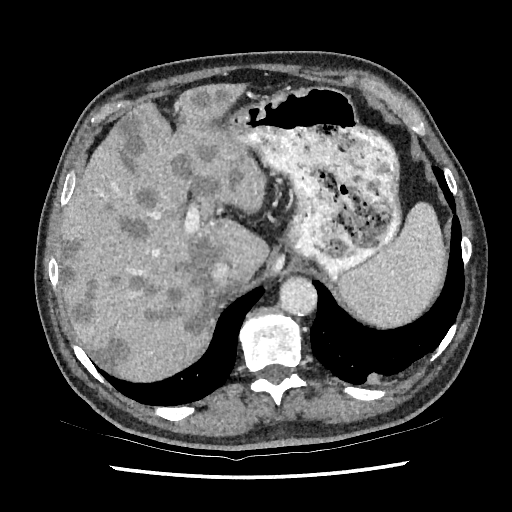
CT scan slice

Segmented structures:
• liver lesion: x1=106 y1=201 x2=114 y2=213, x1=229 y1=154 x2=246 y2=192, x1=145 y1=235 x2=229 y2=335, x1=89 y1=338 x2=132 y2=371, x1=116 y1=115 x2=144 y2=174, x1=118 y1=215 x2=150 y2=240, x1=171 y1=150 x2=219 y2=200, x1=109 y1=274 x2=121 y2=285, x1=69 y1=276 x2=98 y2=324, x1=191 y1=89 x2=230 y2=110, x1=128 y1=276 x2=159 y2=295, x1=195 y1=144 x2=218 y2=163, x1=135 y1=185 x2=157 y2=207, x1=60 y1=238 x2=82 y2=283
• liver: x1=59 y1=84 x2=268 y2=382